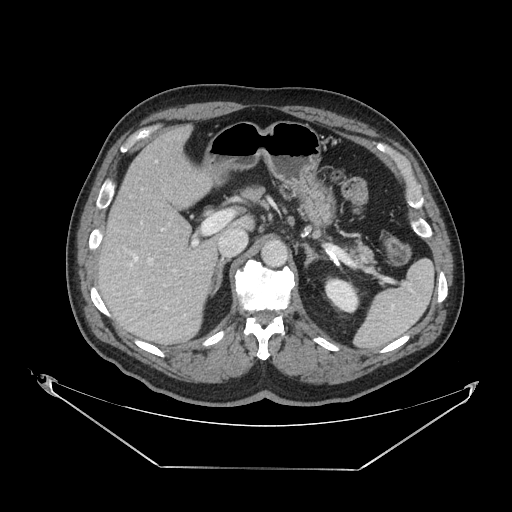
Computed tomography
pancreas:
  - <box>345,239,373,267</box>